Slice index 121. Image width 240 mm.
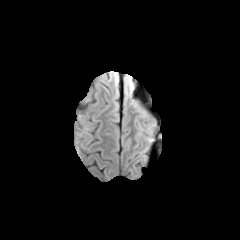
FLAIR MR.
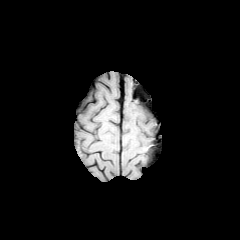
T1-weighted magnetic resonance.
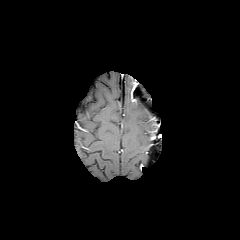
Post-contrast T1-weighted MR image.
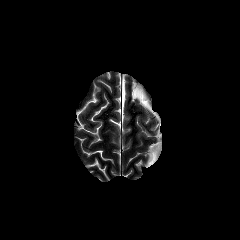
Same slice, T2-weighted magnetic resonance.
Edema — [x1=140, y1=125, x2=153, y2=135].